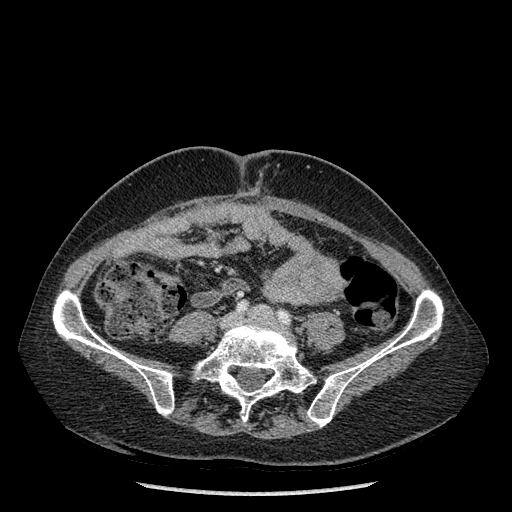 Image size 512x512. CT scan slice. 3 bone regions are bounded by 307, 289, 443, 427; 194, 315, 316, 421; 53, 290, 174, 416.